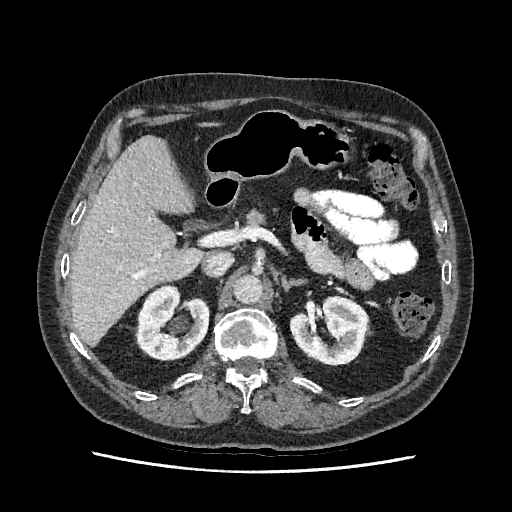 Abdomen, CT scan slice

Kidney: (left=290, top=297, right=367, bottom=364), (left=137, top=286, right=208, bottom=359).
Liver: (left=72, top=135, right=203, bottom=346).